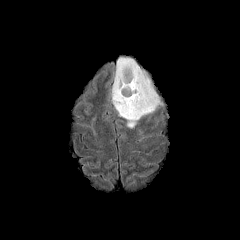
FLAIR magnetic resonance.
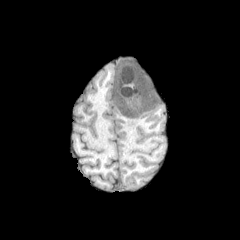
T1-weighted magnetic resonance.
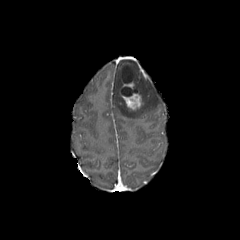
Post-contrast T1-weighted MRI.
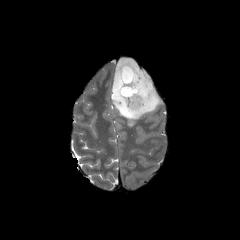
T2-weighted MR.
Image size 240x240
Edema = [x1=114, y1=60, x2=161, y2=128].
Non-enhancing tumor core = [x1=118, y1=65, x2=137, y2=83], [x1=121, y1=86, x2=138, y2=96].
Enhancing tumor = [x1=121, y1=80, x2=135, y2=89], [x1=118, y1=89, x2=144, y2=111].